FLAIR MR.
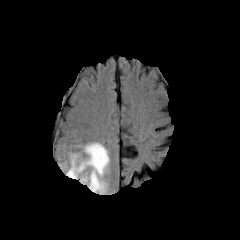
T1-weighted magnetic resonance.
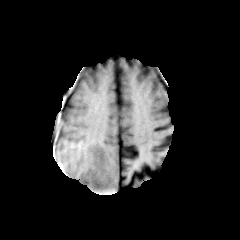
Post-contrast T1-weighted MRI.
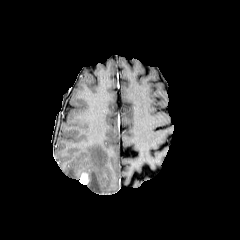
T2-weighted magnetic resonance.
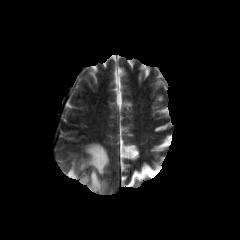
Head. Image size 240x240.
edema:
  - l=66, t=143, r=109, b=191
enhancing_tumor:
  - l=79, t=172, r=88, b=183